Slice 35/107; Abdomen; CT slice 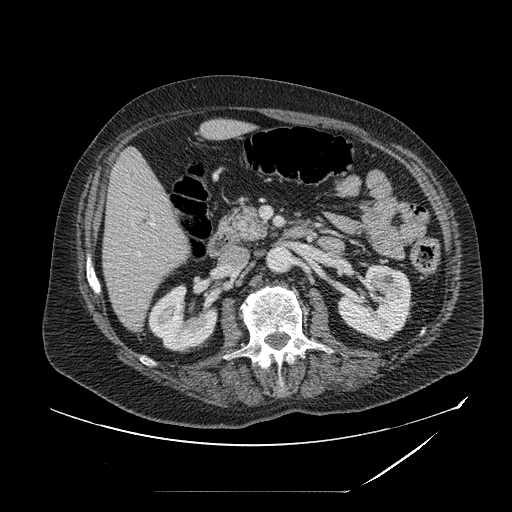
The pancreatic tumor appears at rect(245, 226, 264, 240). The pancreas is bounded by rect(221, 204, 266, 242).